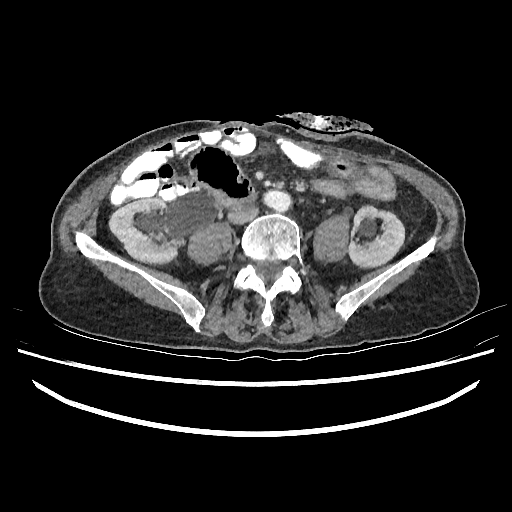
CT
<segmentation>
  <kidney>{"x1": 109, "y1": 198, "x2": 176, "y2": 262}, {"x1": 349, "y1": 207, "x2": 404, "y2": 266}</kidney>
</segmentation>